FLAIR magnetic resonance.
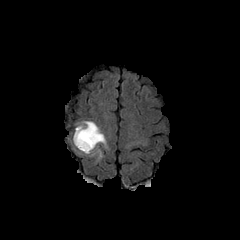
T1-weighted MR image.
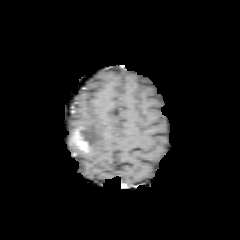
Post-contrast T1-weighted MR.
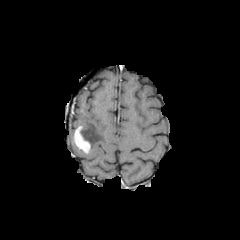
T2-weighted MR image.
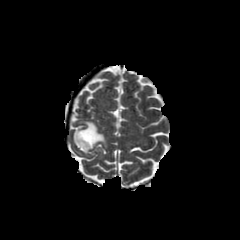
Edema = (80, 121, 106, 154).
Enhancing tumor = (74, 125, 90, 153).
Non-enhancing tumor core = (81, 130, 95, 149).